512x512 | CT image

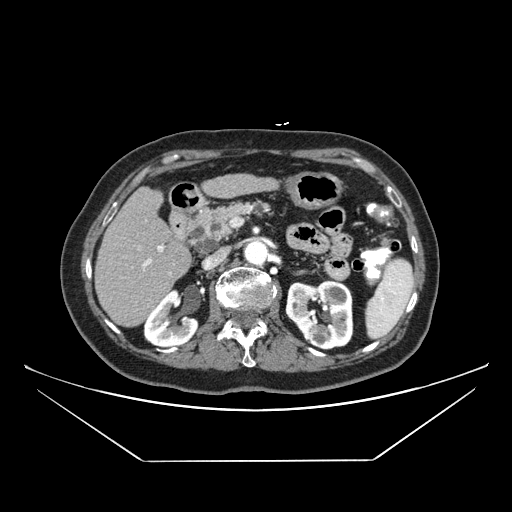

The pancreatic tumor is bounded by left=195, top=236, right=217, bottom=254. The pancreas appears at left=185, top=201, right=274, bottom=252.